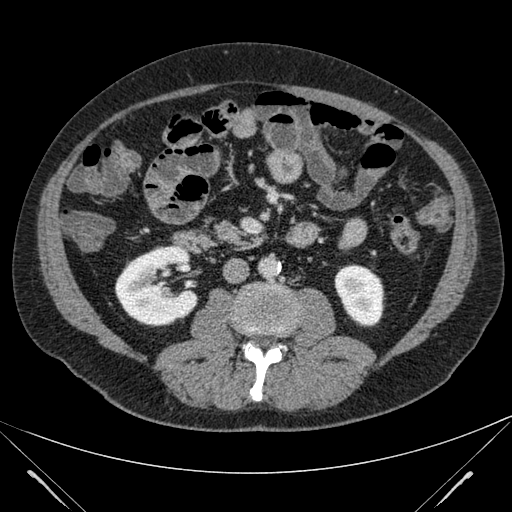 Computed tomography. kidney:
  - region(116, 246, 196, 324)
  - region(335, 266, 382, 324)